Slice 42/155. CT scan slice. 512x512 px.

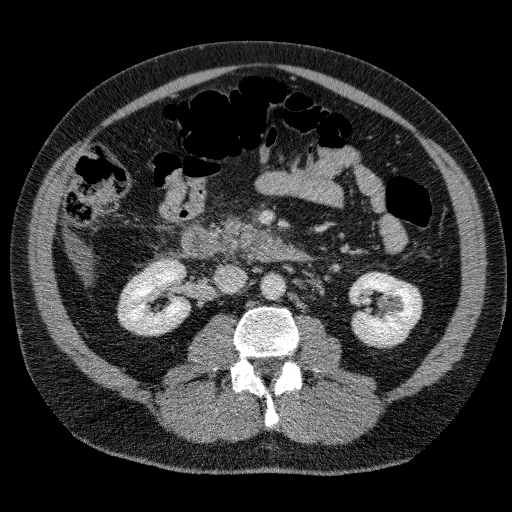

Liver: bbox(65, 236, 93, 278).
Kidney: bbox(350, 273, 420, 345); bbox(120, 260, 189, 333).